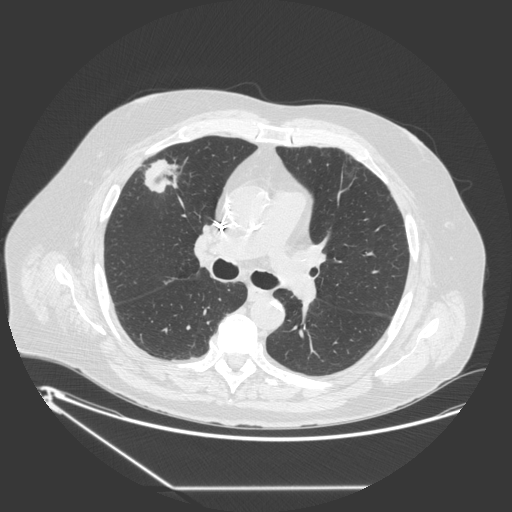 CT scan slice, 512x512, Lung
The lung tumor is located at <box>138,159,178,192</box>.